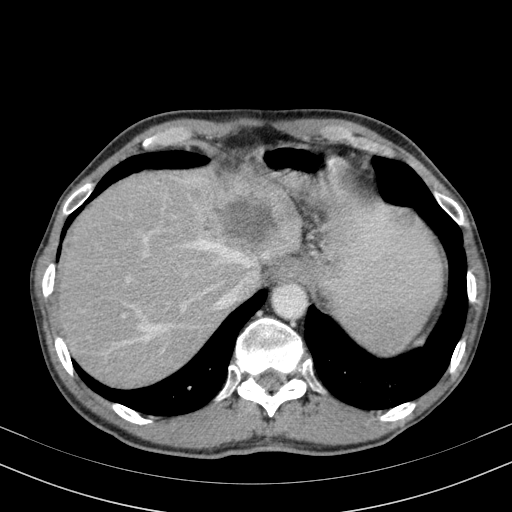
CT scan slice.

The liver is bounded by 57,156,301,389. The liver lesion is bounded by 215,200,273,242.